CT slice. Liver. 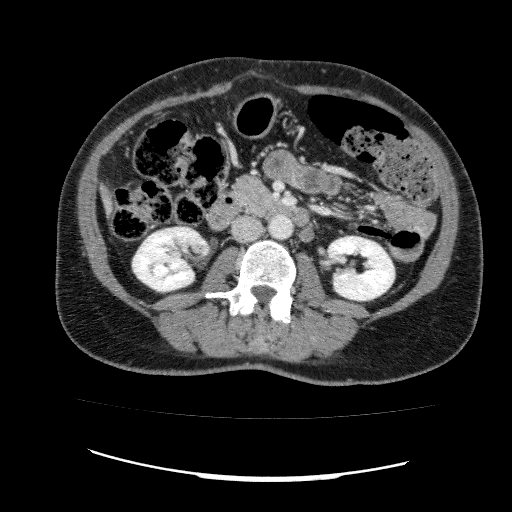 kidney: l=328, t=236, r=394, b=300; l=132, t=227, r=207, b=290 | liver: l=100, t=184, r=113, b=215